Slice index 58. Image size 240x240.
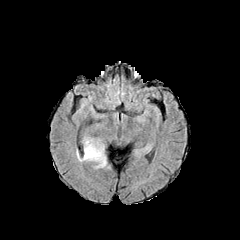
FLAIR magnetic resonance.
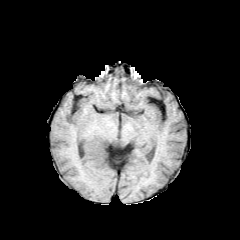
T1-weighted MRI.
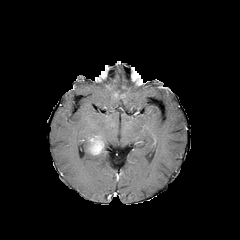
Same slice, post-contrast T1-weighted magnetic resonance.
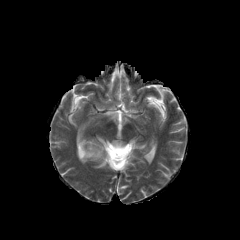
T2-weighted MRI.
Edema: bounding box (left=76, top=137, right=106, bottom=168).
Enhancing tumor: bounding box (left=87, top=137, right=104, bottom=155).